Brain, Slice 89 of 155, Field of view 240x240 mm, Image size 240x240
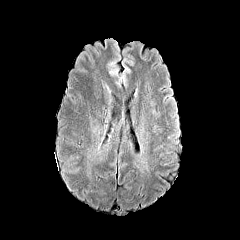
FLAIR MR.
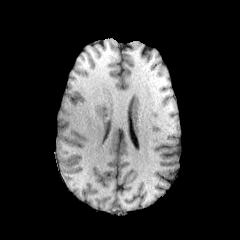
T1-weighted MRI.
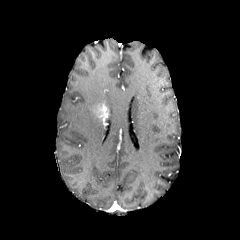
Post-contrast T1-weighted MR image.
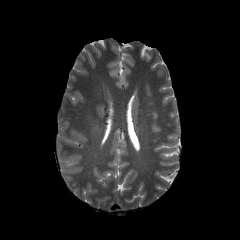
T2-weighted MR image of the same slice.
• enhancing tumor: bbox=[95, 104, 104, 119]